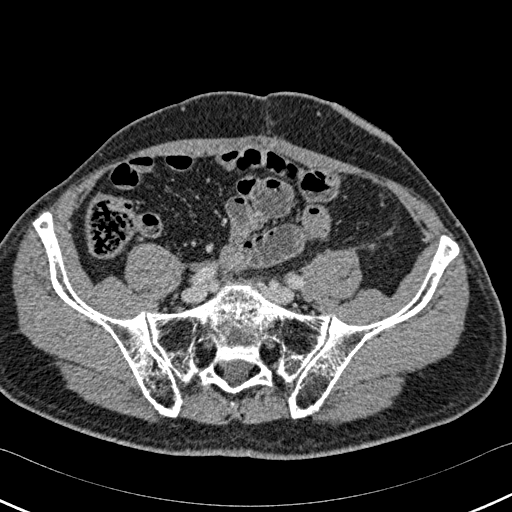 512x512 px, CT scan slice
<segmentation>
  <bone>x1=33, y1=212, x2=458, y2=418</bone>
</segmentation>